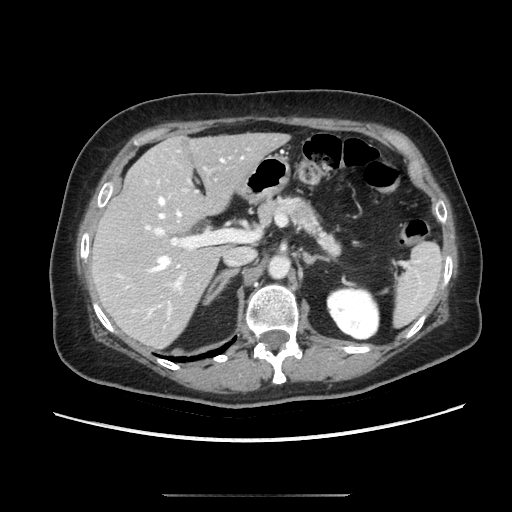 CT slice, 512x512 px

Pancreatic tumor — 293,206,307,219.
Pancreas — 259,198,339,255.